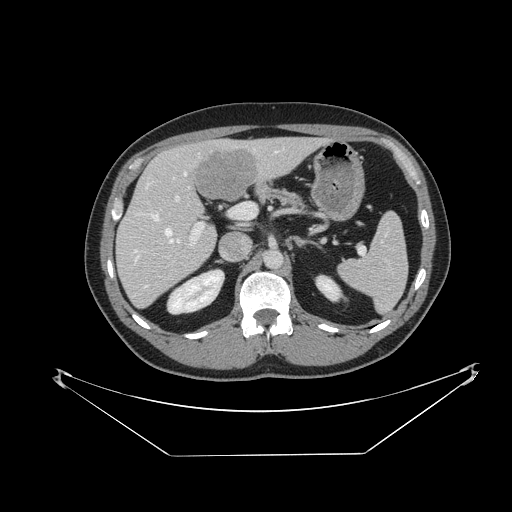 CT scan slice | 512x512 px
Spleen: bounding box (x1=339, y1=214, x2=406, y2=312).